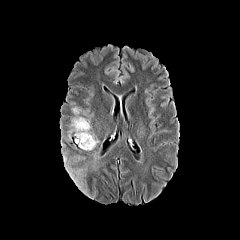
FLAIR MRI.
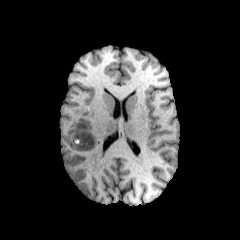
T1-weighted magnetic resonance.
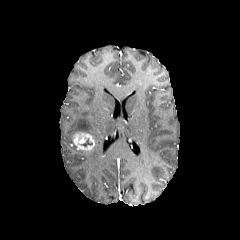
Post-contrast T1-weighted MR image of the same slice.
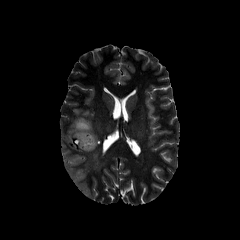
Same slice, T2-weighted MR image.
Image size 240x240. Head.
enhancing_tumor:
  - 73, 132, 95, 151
edema:
  - 62, 152, 84, 184
  - 68, 117, 100, 150
  - 91, 144, 102, 167
  - 71, 107, 80, 115